512x512. CT scan slice. Field of view 500x500 mm.

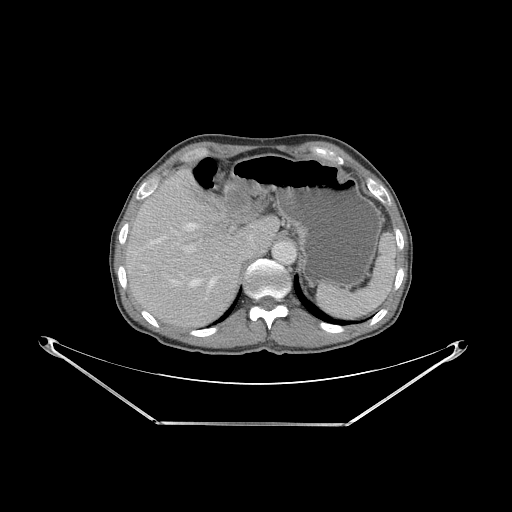

Liver: (x1=127, y1=170, x2=278, y2=326).
Lung: (x1=212, y1=287, x2=241, y2=324), (x1=294, y1=274, x2=372, y2=325).
Bone: (x1=118, y1=267, x2=126, y2=287), (x1=137, y1=185, x2=152, y2=198), (x1=119, y1=224, x2=127, y2=243), (x1=370, y1=187, x2=387, y2=199), (x1=244, y1=259, x2=290, y2=328), (x1=321, y1=323, x2=343, y2=332), (x1=396, y1=229, x2=403, y2=248), (x1=370, y1=309, x2=386, y2=324), (x1=191, y1=328, x2=215, y2=336), (x1=142, y1=311, x2=158, y2=326), (x1=395, y1=268, x2=403, y2=289).
Liver lesion: (x1=228, y1=190, x2=256, y2=215).